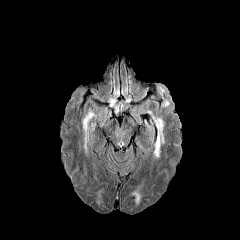
FLAIR MR image.
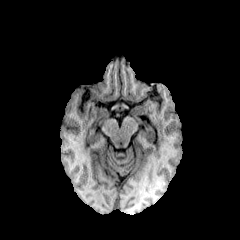
T1-weighted MR image.
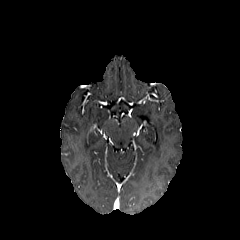
Post-contrast T1-weighted MR of the same slice.
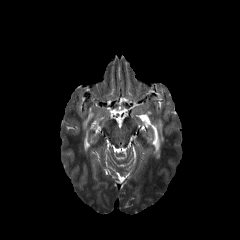
T2-weighted MR.
Head.
3 edema regions appear at {"x1": 153, "y1": 119, "x2": 164, "y2": 157}, {"x1": 134, "y1": 189, "x2": 141, "y2": 203}, {"x1": 82, "y1": 108, "x2": 96, "y2": 151}.